512x512 px. CT scan slice.
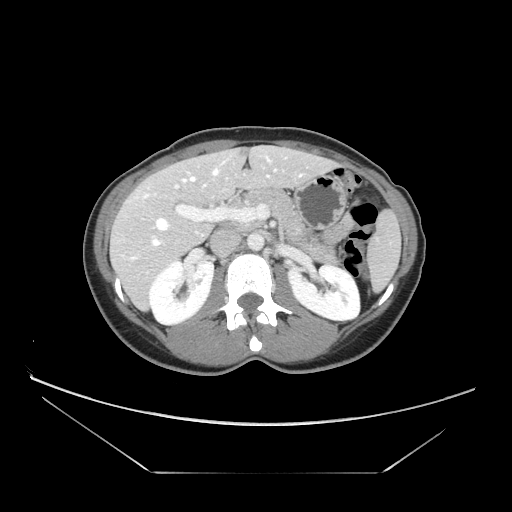
Findings:
• pancreas: {"x1": 235, "y1": 221, "x2": 259, "y2": 231}, {"x1": 239, "y1": 187, "x2": 336, "y2": 264}